CT slice | Slice index 32 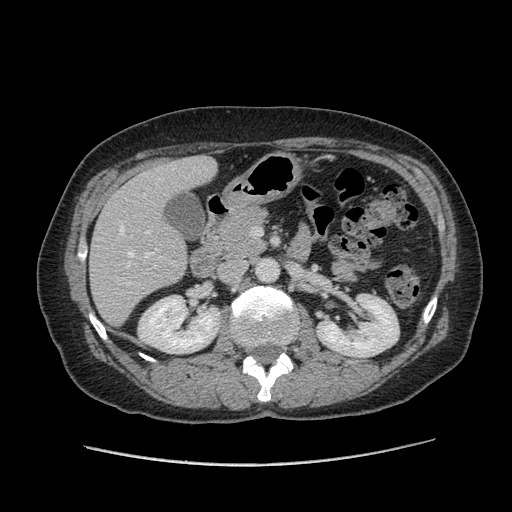

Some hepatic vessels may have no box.
The hepatic vessel is at region(146, 231, 149, 234).